512x512; Computed tomography; Slice 122/216

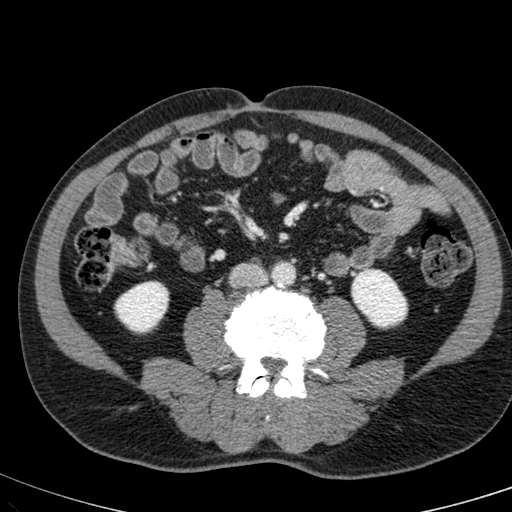

Kidney = [116,282,167,330], [352,270,405,325].